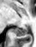

36x47 px. MRI slice.

posterior hippocampus: 14,26,27,36